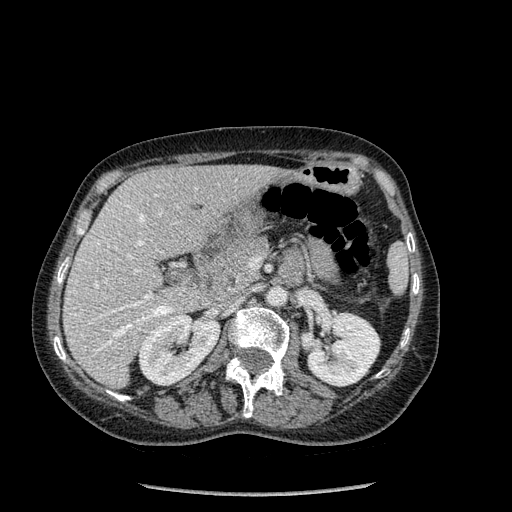
CT image. 512x512 px. Liver.
2 kidney regions are bounded by 139:315:219:384, 302:310:379:385. 7 bone regions appear at 412:273:419:294, 226:306:289:417, 57:258:69:284, 106:390:130:401, 406:233:415:252, 401:328:409:347, 54:336:65:360. The liver lies within 63:165:283:388.